CT slice, Abdomen 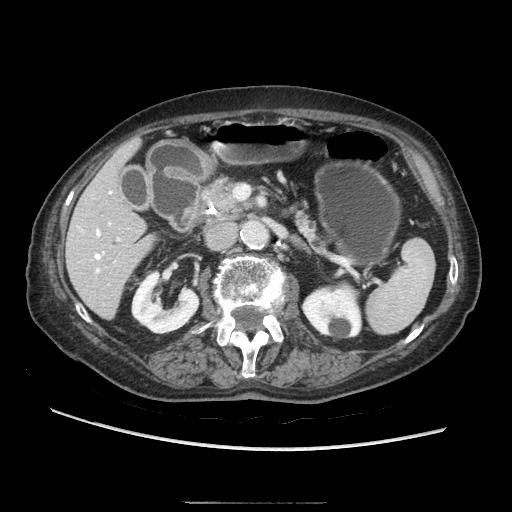 Annotated regions:
• pancreatic tumor: {"x1": 212, "y1": 186, "x2": 233, "y2": 208}
• pancreas: {"x1": 205, "y1": 178, "x2": 252, "y2": 214}, {"x1": 294, "y1": 209, "x2": 325, "y2": 252}